Liver. Slice 449 of 689. CT scan slice. 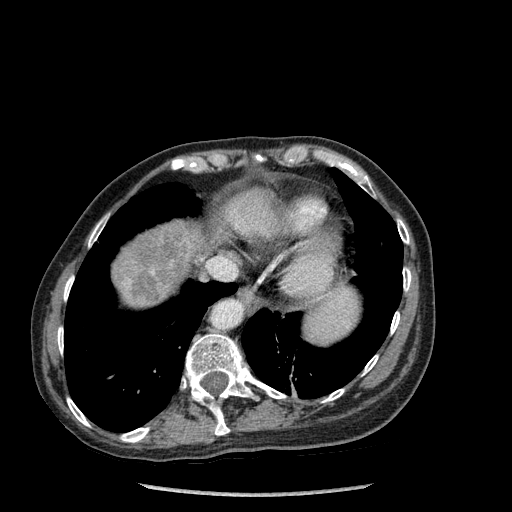
Findings:
- focal liver lesion: [149,241,185,279], [133,275,155,294]
- liver: [219,188,272,234], [112,220,223,308]
- bone: [88,215,108,247], [330,158,372,192], [63,275,74,300], [181,333,286,435], [120,427,149,442], [362,355,378,375], [402,267,411,291], [67,398,90,426], [321,389,344,402], [57,327,63,354], [397,219,409,243], [390,311,399,334]
- lung: [242,169,402,398], [64,183,237,432]